Field of view 240x240 mm
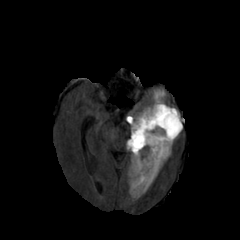
FLAIR MR image.
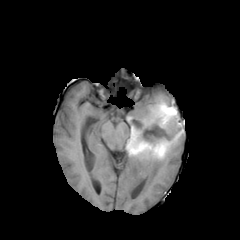
T1-weighted MRI.
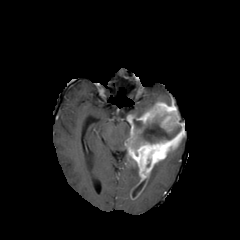
Post-contrast T1-weighted MR of the same slice.
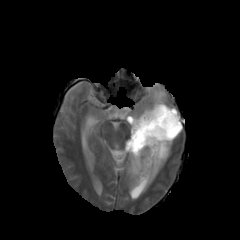
T2-weighted MR of the same slice.
3 non-enhancing tumor core regions are located at (132,176,148,194), (129,155,138,175), (133,114,181,143). The enhancing tumor is bounded by (127,102,183,181). 3 edema regions are located at (138,161,163,193), (152,90,165,103), (130,176,138,196).